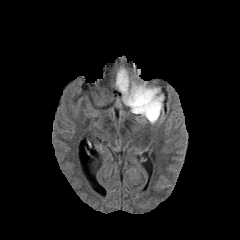
FLAIR MR.
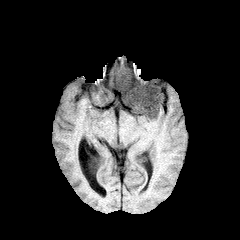
Same slice, T1-weighted MRI.
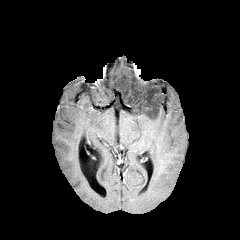
Post-contrast T1-weighted MR.
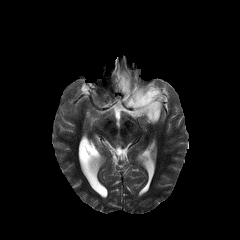
T2-weighted MRI.
Head. 240x240 px.
Annotated regions:
* non-enhancing tumor core: left=129, top=90, right=157, bottom=115
* edema: left=115, top=101, right=122, bottom=113; left=115, top=63, right=165, bottom=124